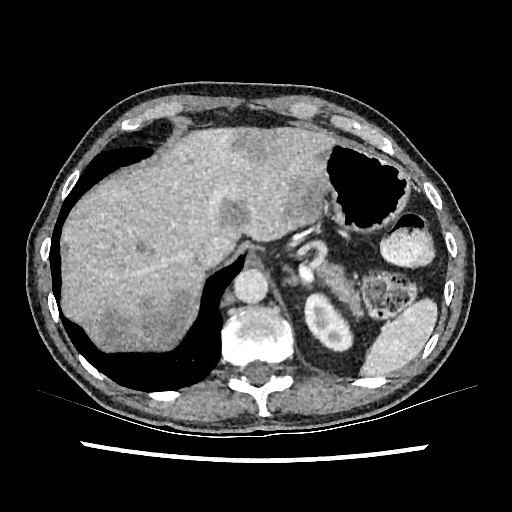 CT scan slice; Image size 512x512; Abdomen
Annotated regions:
* liver lesion: x1=84, y1=290, x2=198, y2=350; x1=286, y1=172, x2=326, y2=223; x1=136, y1=241, x2=147, y2=253; x1=315, y1=148, x2=330, y2=161; x1=63, y1=242, x2=69, y2=258; x1=230, y1=128, x2=278, y2=161; x1=216, y1=198, x2=250, y2=228
* kidney: x1=305, y1=295, x2=350, y2=350
* liver: x1=62, y1=128, x2=334, y2=324